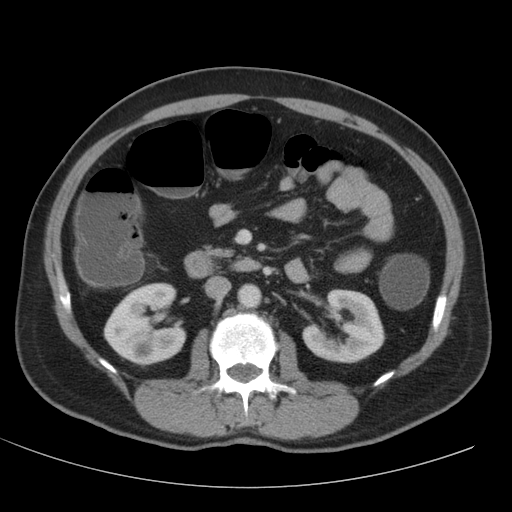 Computed tomography. Abdomen. 2 kidney regions are located at left=303, top=290, right=383, bottom=362; left=104, top=283, right=185, bottom=364.